FLAIR MRI.
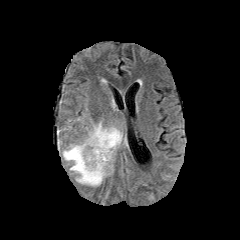
T1-weighted MRI.
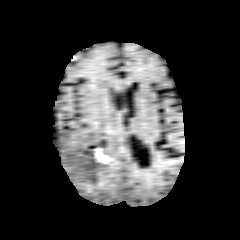
Post-contrast T1-weighted MR.
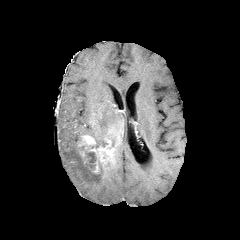
T2-weighted MR image.
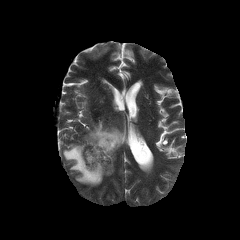
240x240 px
{"edema": ["bbox(84, 122, 125, 148)", "bbox(62, 136, 112, 186)"], "non-enhancing_tumor_core": ["bbox(106, 131, 116, 145)"], "enhancing_tumor": ["bbox(84, 135, 95, 145)", "bbox(91, 132, 121, 163)"]}